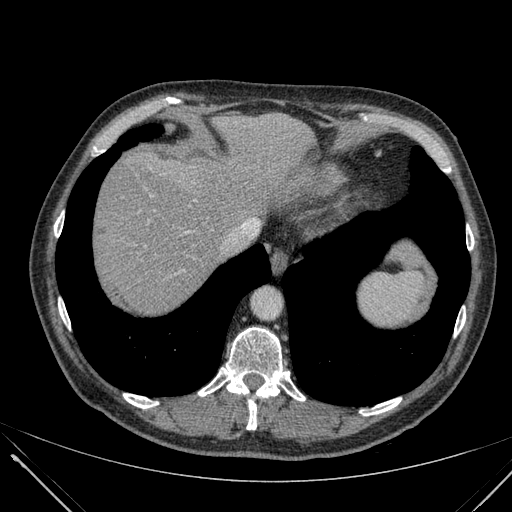
CT
liver:
  - rect(94, 113, 331, 314)